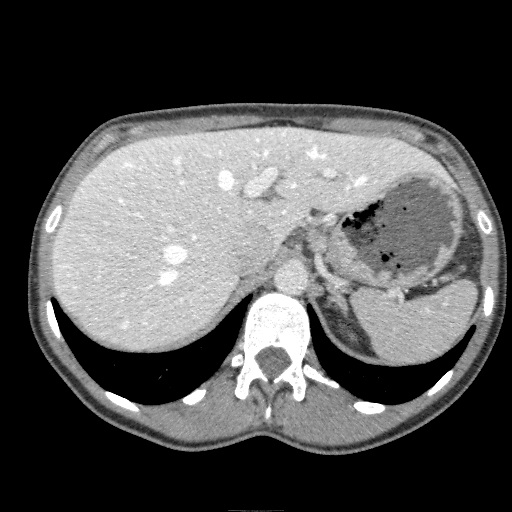

Computed tomography | Abdomen

The liver appears at (52, 126, 456, 350).